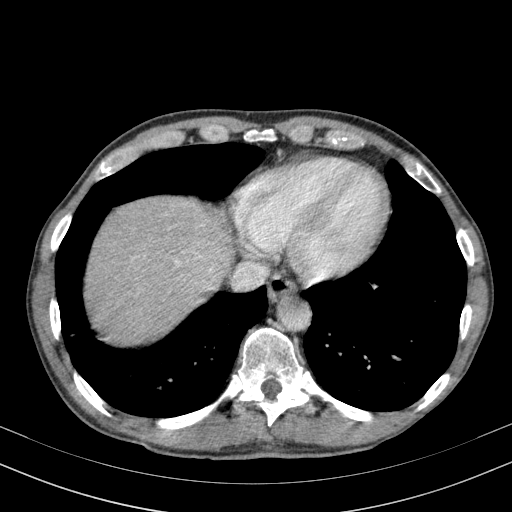 CT slice, Liver
Annotated regions:
- liver: 86, 196, 233, 346